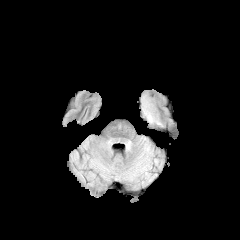
FLAIR magnetic resonance.
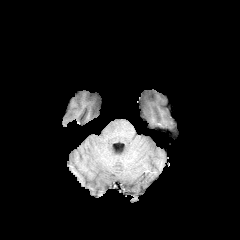
Same slice, T1-weighted MR.
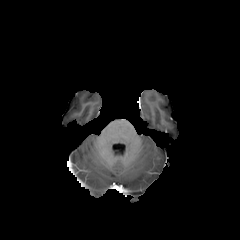
Same slice, post-contrast T1-weighted MRI.
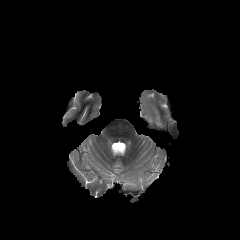
T2-weighted MR image.
240x240. Brain.
edema: 141,95,161,125